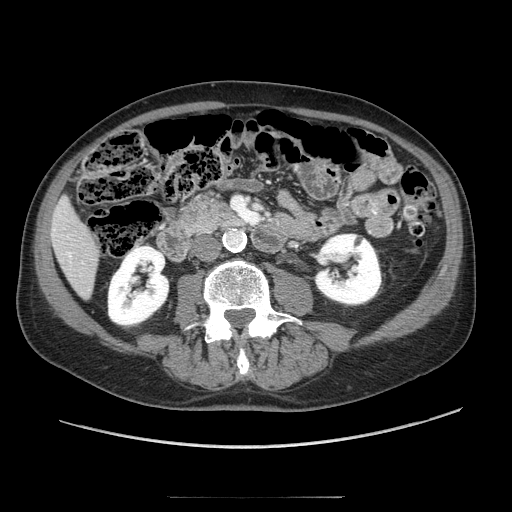

CT scan slice

{
  "pancreas": [
    "rect(193, 196, 246, 234)"
  ]
}